Image width 240 mm
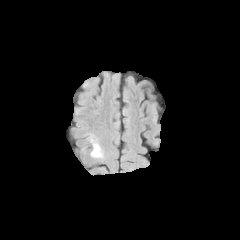
FLAIR MR.
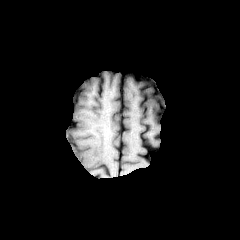
T1-weighted magnetic resonance.
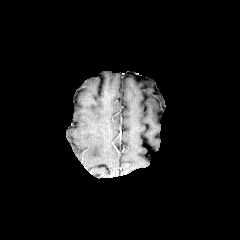
Same slice, post-contrast T1-weighted MR image.
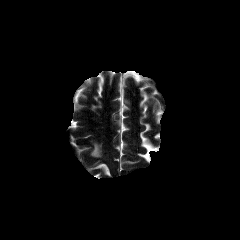
T2-weighted MR of the same slice.
Segmented structures:
• edema: (x1=91, y1=144, x2=100, y2=156)